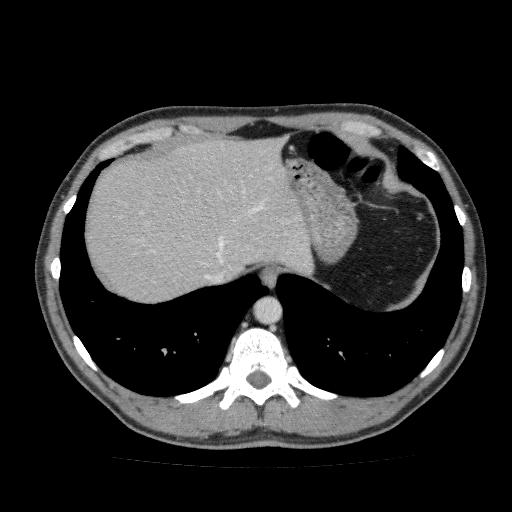

CT slice; 512x512

Liver — box=[86, 134, 313, 302].